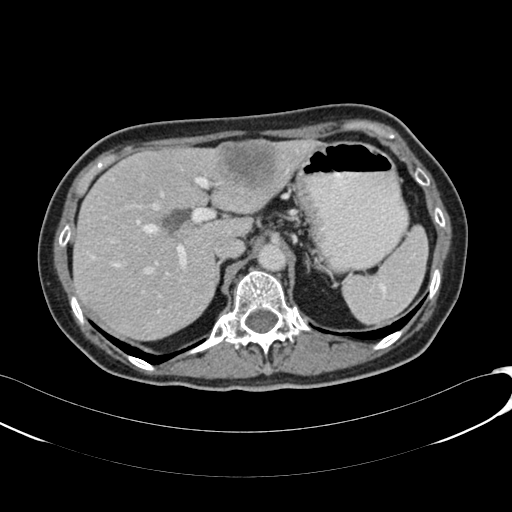
Liver, CT scan slice
The hepatic lesion is located at [215, 143, 276, 189]. The liver is bounded by [74, 140, 321, 339].